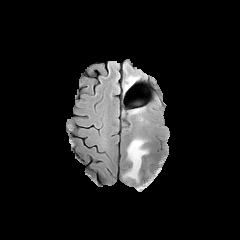
FLAIR MR.
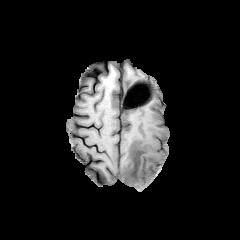
T1-weighted MR.
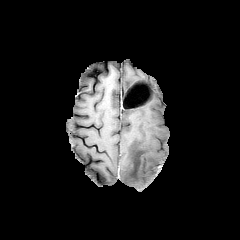
Post-contrast T1-weighted MR image.
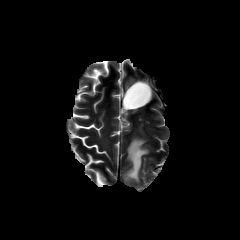
T2-weighted MR.
Findings:
- edema: 123,138,148,181